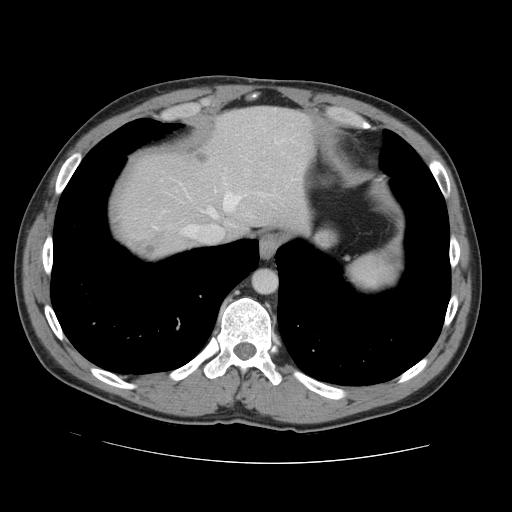
Liver. CT scan slice. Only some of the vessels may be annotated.
Segmented structures:
* hepatic vessel: bbox=[243, 193, 245, 195]; bbox=[223, 192, 239, 211]; bbox=[162, 210, 164, 212]; bbox=[259, 193, 269, 196]; bbox=[222, 173, 224, 179]; bbox=[274, 140, 277, 142]; bbox=[202, 207, 216, 217]; bbox=[181, 225, 195, 233]; bbox=[225, 222, 230, 224]; bbox=[184, 190, 188, 196]
* liver tumor: bbox=[147, 248, 156, 254]; bbox=[195, 152, 208, 161]